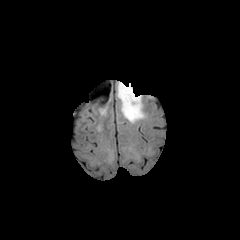
FLAIR magnetic resonance.
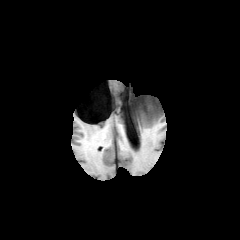
T1-weighted MR.
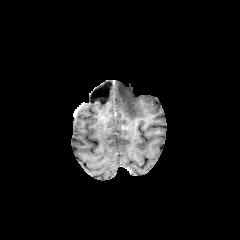
Post-contrast T1-weighted MR.
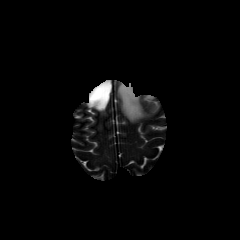
Same slice, T2-weighted magnetic resonance.
Head
edema: 117, 84, 145, 122